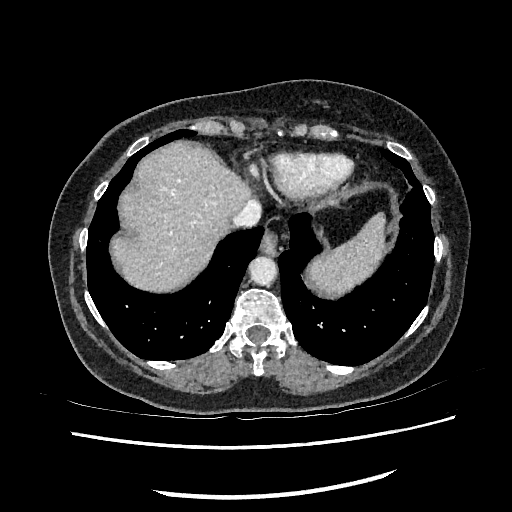

Abdomen; CT slice
Liver = (112,142,249,289).